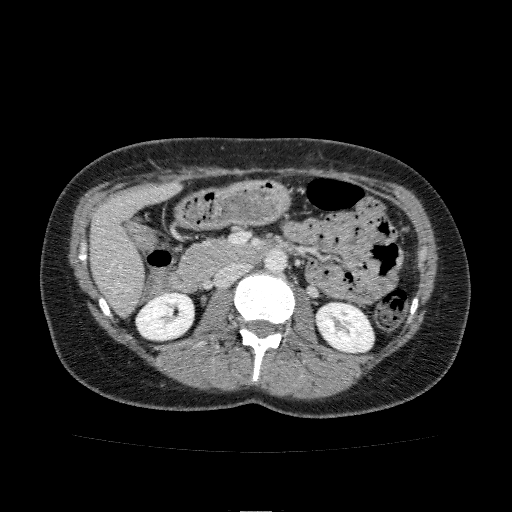 CT slice

The liver is bounded by (89, 183, 180, 314). 2 kidney regions appear at (136, 293, 193, 340), (316, 303, 373, 352).